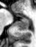

MR
Posterior hippocampus at (16, 18, 29, 30).